Head
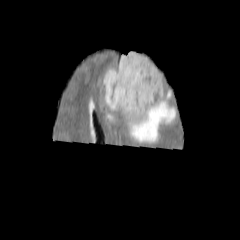
FLAIR MR.
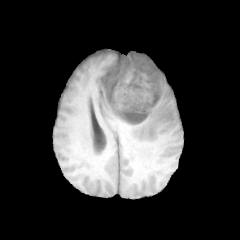
T1-weighted MR image of the same slice.
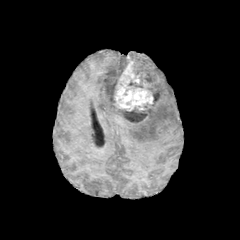
Post-contrast T1-weighted MRI.
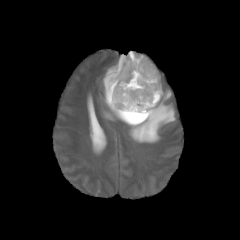
T2-weighted MR image of the same slice.
Edema at 105:73:175:143, 103:52:132:77.
Non-enhancing tumor core at 103:59:128:103, 128:52:161:102, 122:104:152:123.
Enhancing tumor at 113:56:153:110.